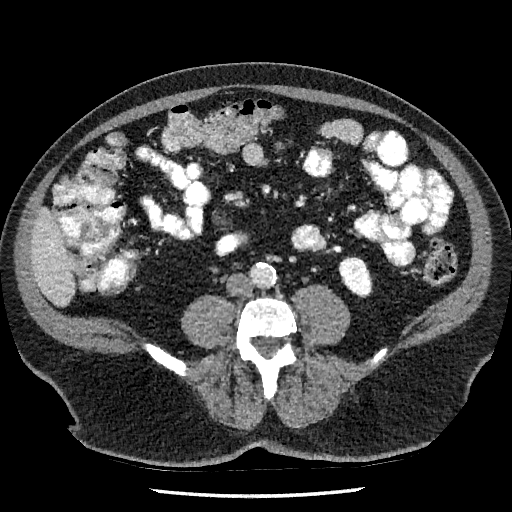 512x512; CT scan slice
kidney: box=[340, 258, 370, 295] | liver: box=[31, 208, 76, 306]